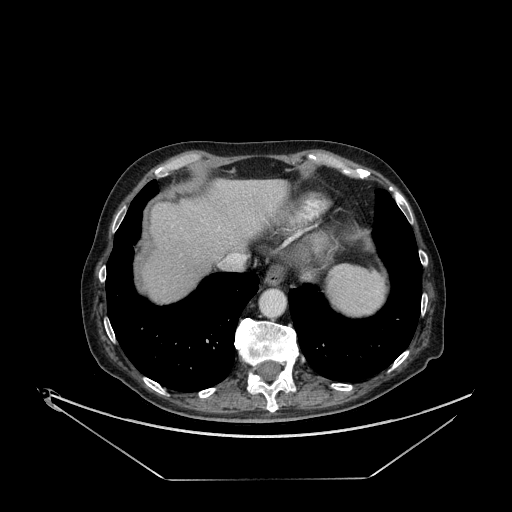

512x512, Computed tomography
Segmented structures:
- liver: (x1=143, y1=179, x2=288, y2=302)